FLAIR MRI.
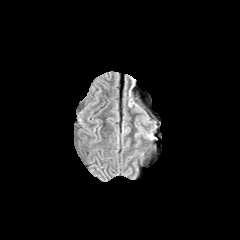
T1-weighted MRI.
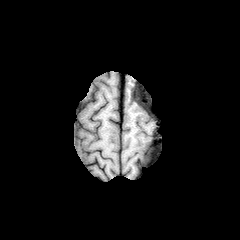
Post-contrast T1-weighted MR.
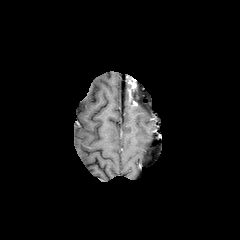
T2-weighted MR image.
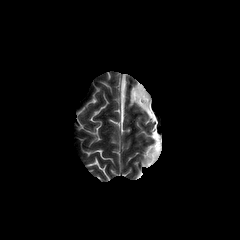
The edema is bounded by box=[138, 126, 147, 136].